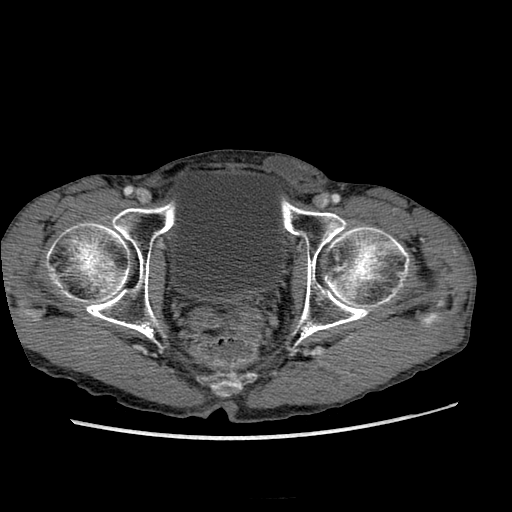 CT image
<segmentation>
  <urinary_bladder>{"x1": 168, "y1": 169, "x2": 287, "y2": 290}</urinary_bladder>
</segmentation>